Slice index 204 | Image size 512x512 | Liver | CT | Field of view 432x432 mm 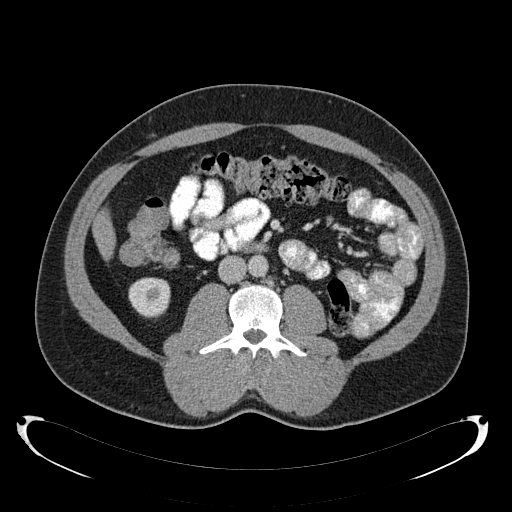 Liver — (93, 211, 113, 256).
Kidney — (129, 278, 169, 316).